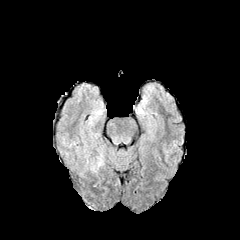
FLAIR magnetic resonance.
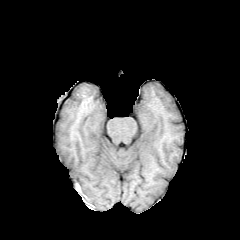
T1-weighted MRI.
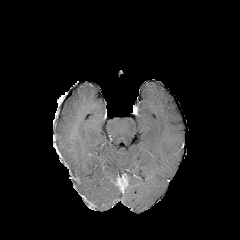
Post-contrast T1-weighted MR image of the same slice.
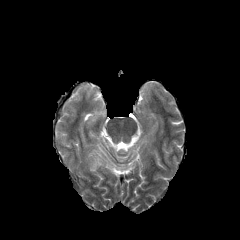
T2-weighted MRI of the same slice.
240x240 px. Brain.
Segmented structures:
• edema: rect(85, 144, 106, 173)